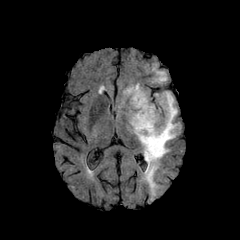
FLAIR MR.
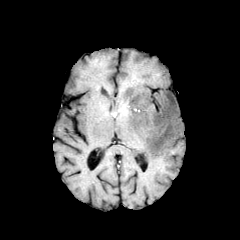
T1-weighted MRI of the same slice.
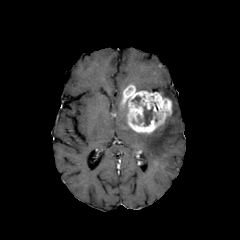
Post-contrast T1-weighted MR.
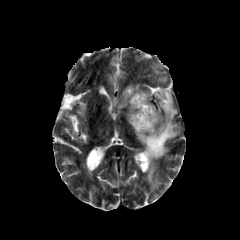
T2-weighted MRI.
240x240 px. Head.
Non-enhancing tumor core = bbox(144, 107, 152, 125).
Enhancing tumor = bbox(122, 85, 172, 133).
Edema = bbox(156, 71, 167, 82); bbox(134, 91, 180, 187).